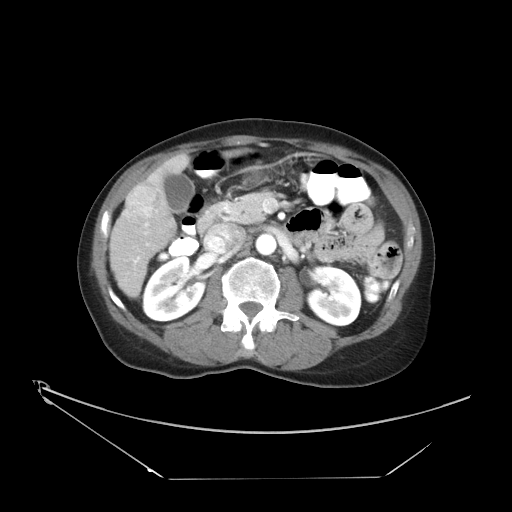
Computed tomography
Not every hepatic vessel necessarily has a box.
3 hepatic vessel regions are bounded by (x1=146, y1=243, x2=148, y2=245), (x1=145, y1=223, x2=147, y2=225), (x1=136, y1=257, x2=139, y2=260). The liver tumor is at (x1=126, y1=184, x2=162, y2=217).